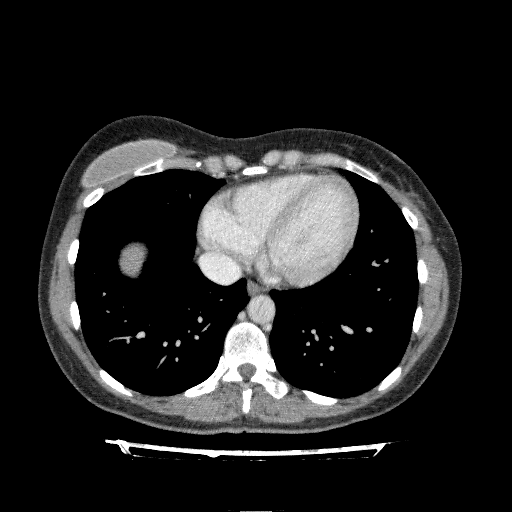 512x512, CT scan slice

liver:
  - [x1=120, y1=243, x2=144, y2=275]